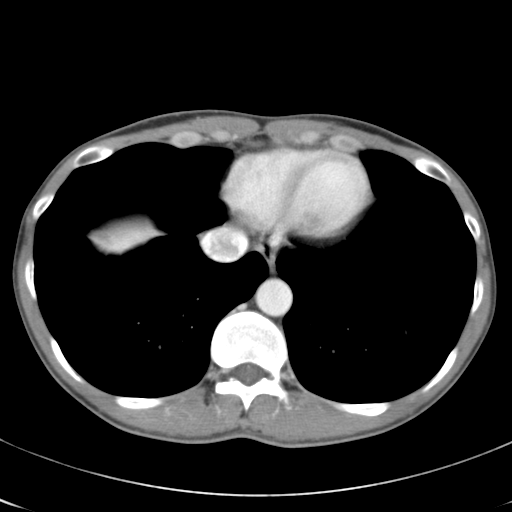

CT scan slice; 512x512

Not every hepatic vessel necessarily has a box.
Segmented structures:
* hepatic vessel: (204,236,210,250)
* liver tumor: (94,234,119,250)